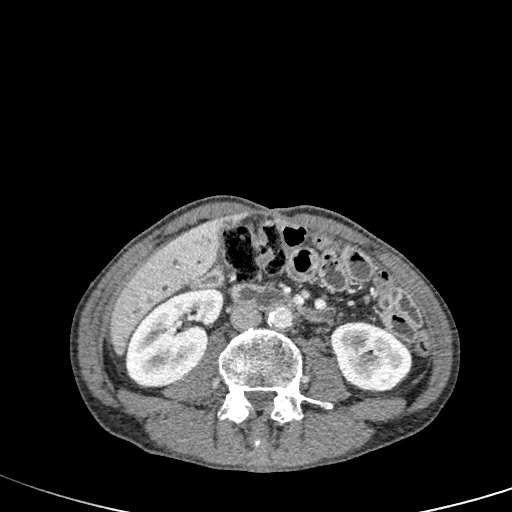

Computed tomography; 512x512; Abdomen
Liver: l=111, t=218, r=223, b=355.
Kidney: l=126, t=289, r=222, b=385; l=331, t=323, r=410, b=390.
Focal liver lesion: l=223, t=214, r=245, b=226.